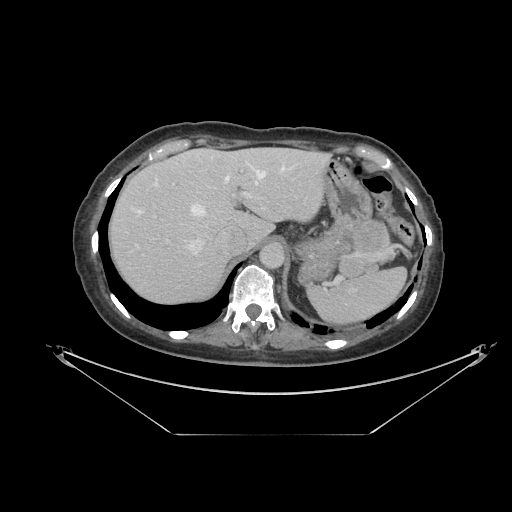

CT scan slice. Image size 512x512. 2 pancreas regions appear at <box>339,226,379,279</box>, <box>378,222,391,253</box>. The pancreatic tumor appears at <box>352,219,389,253</box>.